CT image 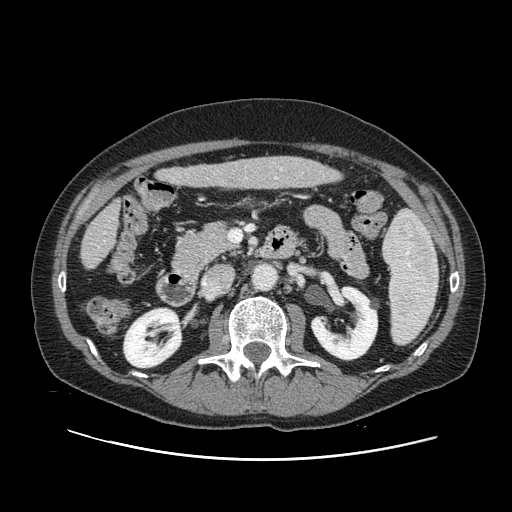

{
  "pancreas": [
    "x1=172, y1=223, x2=233, y2=283"
  ]
}